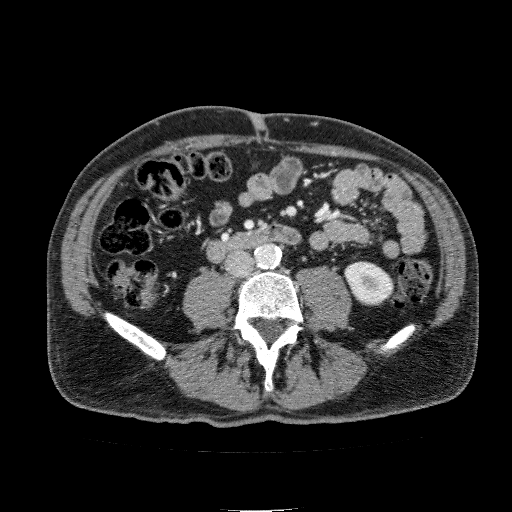
CT scan slice; Abdomen; 512x512
Liver at rect(103, 203, 116, 222).
Kidney at rect(345, 263, 392, 303).